Brain
FLAIR MRI.
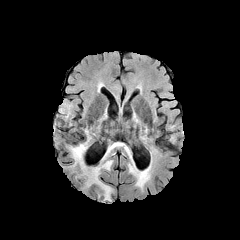
T1-weighted magnetic resonance.
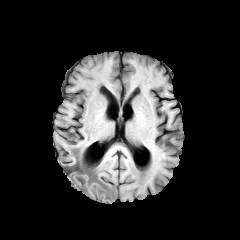
Post-contrast T1-weighted MR.
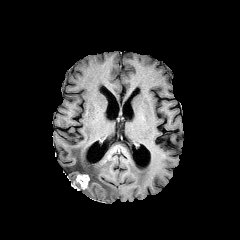
T2-weighted magnetic resonance.
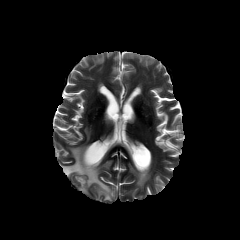
The enhancing tumor lies within 76:174:89:188. The non-enhancing tumor core appears at 64:159:93:185. 3 edema regions are located at 90:144:113:200, 126:148:151:187, 69:142:87:165.